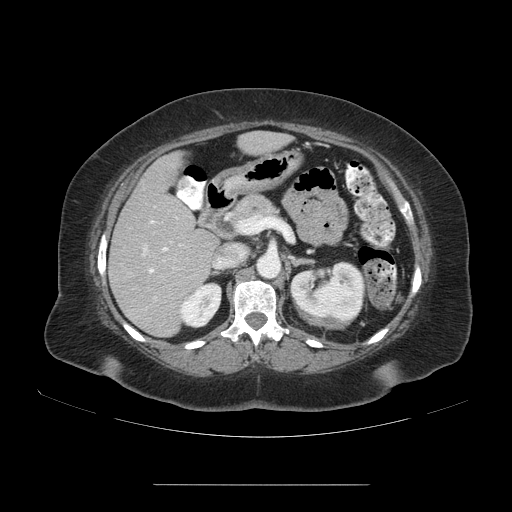

CT scan slice
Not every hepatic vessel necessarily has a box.
6 hepatic vessel regions are bounded by [x1=149, y1=270, x2=152, y2=272], [x1=142, y1=245, x2=146, y2=255], [x1=163, y1=248, x2=165, y2=250], [x1=242, y1=218, x2=269, y2=231], [x1=213, y1=246, x2=243, y2=267], [x1=150, y1=221, x2=152, y2=222]. The liver tumor is bounded by [x1=125, y1=270, x2=134, y2=278].